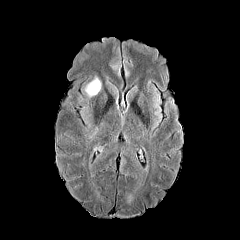
FLAIR magnetic resonance.
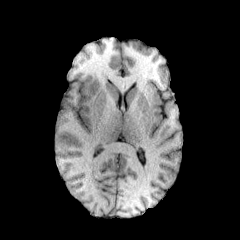
Same slice, T1-weighted MR.
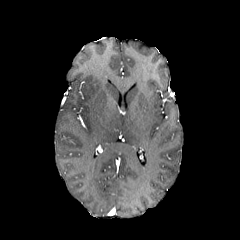
Same slice, post-contrast T1-weighted MRI.
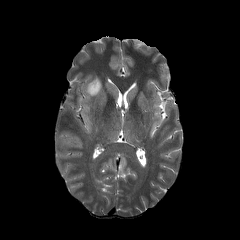
Same slice, T2-weighted magnetic resonance.
Head
Segmented structures:
• edema: 83,75,101,98